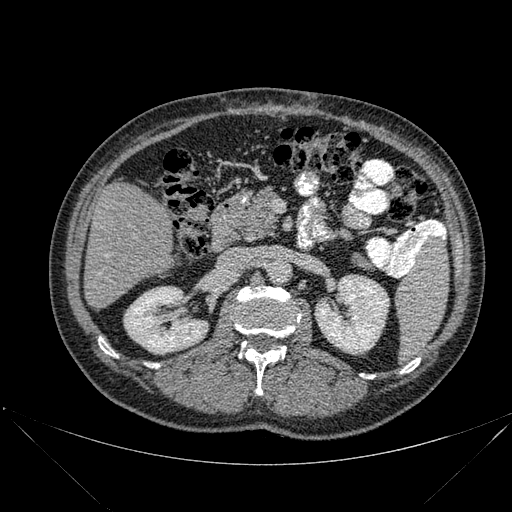

CT. Annotated regions:
• bone: x1=231 y1=286 x2=300 y2=337, x1=245 y1=346 x2=285 y2=394, x1=400 y1=358 x2=420 y2=373, x1=98 y1=337 x2=117 y2=357, x1=360 y1=373 x2=374 y2=378
• liver: x1=84 y1=183 x2=172 y2=308
• kidney: x1=124 y1=286 x2=207 y2=353, x1=315 y1=275 x2=388 y2=353